Computed tomography
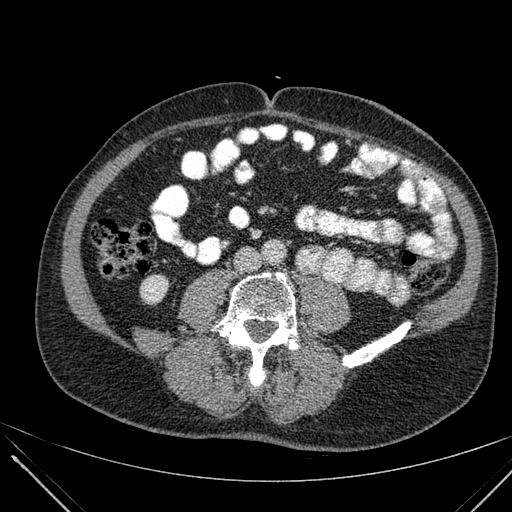 kidney:
  - left=141, top=275, right=167, bottom=302